FLAIR MR image.
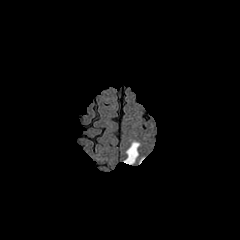
T1-weighted MR.
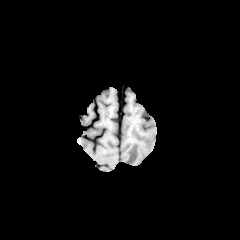
Post-contrast T1-weighted magnetic resonance.
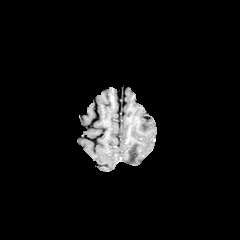
T2-weighted magnetic resonance.
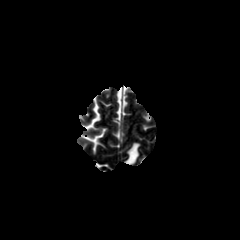
• edema: box=[124, 142, 140, 164]